512x512 | Image width 404 mm | CT scan slice
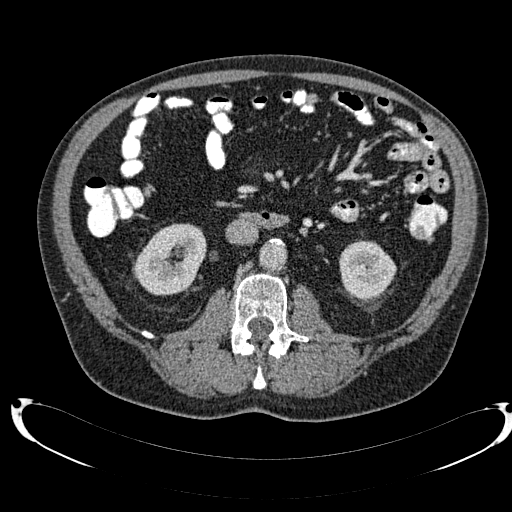
{"kidney": ["left=133, top=224, right=206, bottom=295", "left=339, top=241, right=396, bottom=300"]}